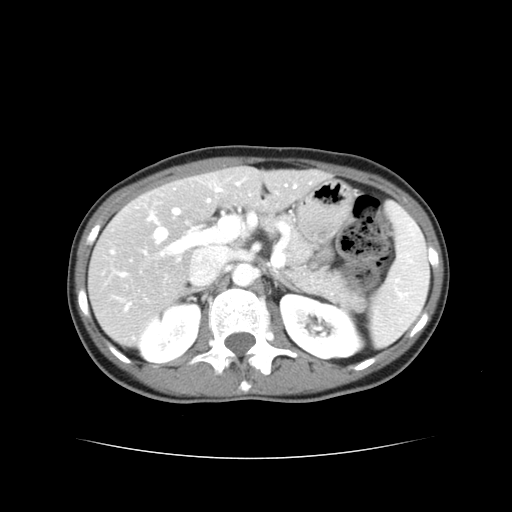 Abdomen, CT slice
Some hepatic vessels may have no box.
hepatic_vessel:
  - rect(162, 252, 164, 255)
  - rect(217, 189, 220, 191)
  - rect(168, 240, 186, 251)
  - rect(149, 213, 156, 221)
  - rect(174, 209, 179, 214)
  - rect(155, 228, 166, 241)